CT
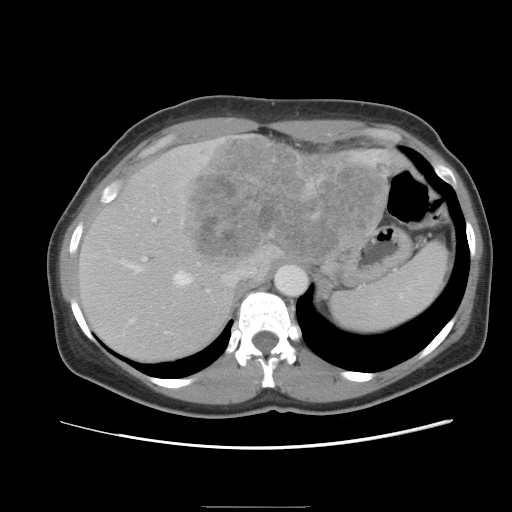

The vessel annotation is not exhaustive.
8 hepatic vessel regions appear at (173, 272, 190, 285), (142, 257, 145, 259), (120, 260, 138, 272), (206, 288, 208, 290), (130, 318, 134, 321), (152, 217, 154, 220), (164, 330, 167, 332), (220, 252, 262, 286). The liver tumor is bounded by (179, 136, 386, 265).